Magnetic resonance. Slice 73 of 130. 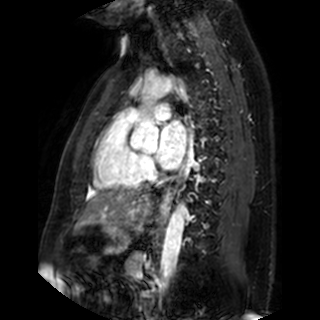 The left atrium is located at x1=155 y1=120 x2=186 y2=169.